Image width 240 mm. Head. 240x240 px. Slice 107/155.
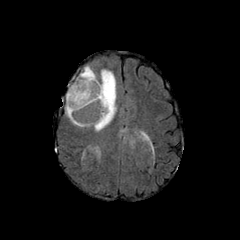
FLAIR MR image.
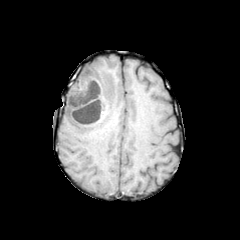
T1-weighted magnetic resonance of the same slice.
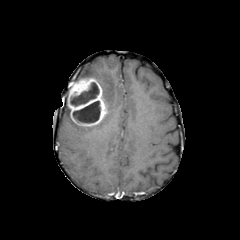
Same slice, post-contrast T1-weighted magnetic resonance.
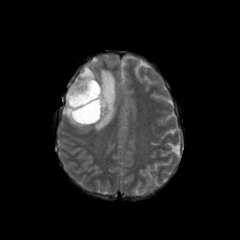
Same slice, T2-weighted MR.
Enhancing tumor: 67 78 106 125.
Edema: 75 65 116 131, 65 107 91 127.
Non-enhancing tumor core: 72 100 100 123, 70 82 99 106.